FLAIR magnetic resonance.
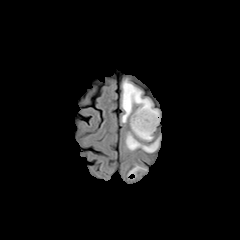
T1-weighted MR image.
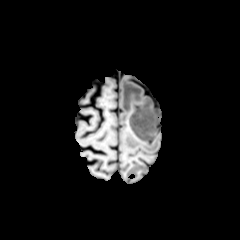
Post-contrast T1-weighted magnetic resonance.
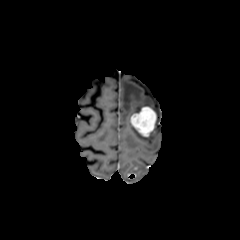
T2-weighted MRI.
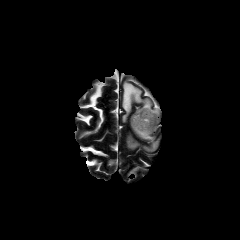
Findings:
* enhancing tumor: box(130, 106, 156, 137)
* edema: box(126, 133, 159, 152); box(131, 126, 153, 141); box(122, 79, 152, 122)